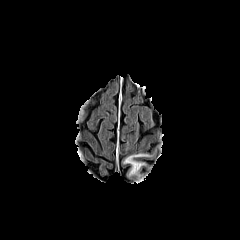
FLAIR MR image.
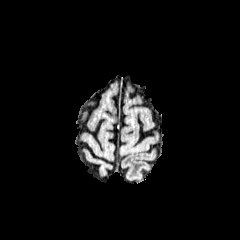
Same slice, T1-weighted magnetic resonance.
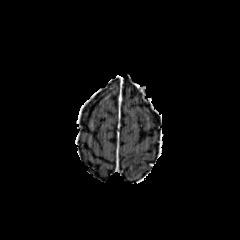
Post-contrast T1-weighted MRI.
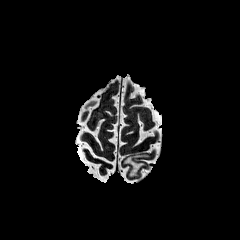
T2-weighted MRI.
Head.
The edema is bounded by 123, 154, 149, 176.